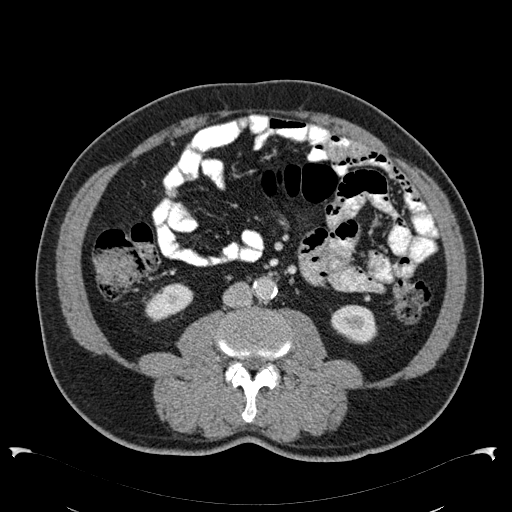
Abdomen, CT image
- kidney: 331:305:376:343, 145:284:192:321